FLAIR MR image.
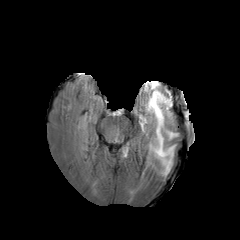
T1-weighted magnetic resonance.
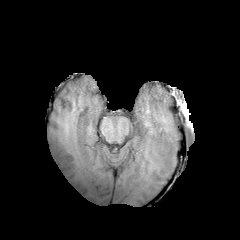
Post-contrast T1-weighted MR.
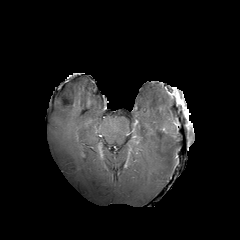
T2-weighted magnetic resonance.
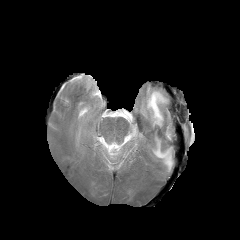
Image size 240x240. Head.
Edema at [138,82,176,176].